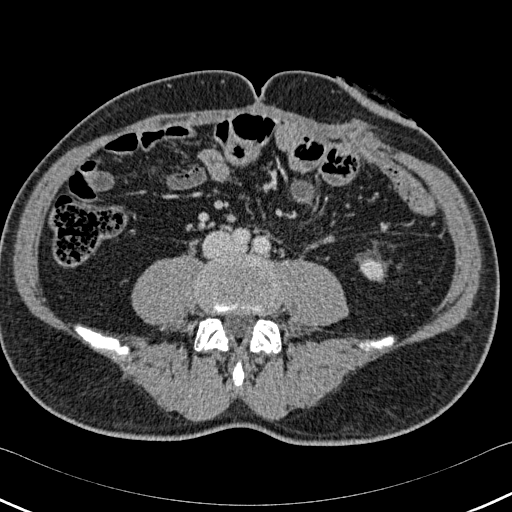
CT image

Annotated regions:
- bone: rect(367, 337, 392, 347); rect(250, 320, 280, 353); rect(201, 259, 278, 312); rect(194, 318, 227, 350); rect(76, 327, 127, 354); rect(233, 361, 243, 386)
- kidney: rect(361, 260, 382, 278)